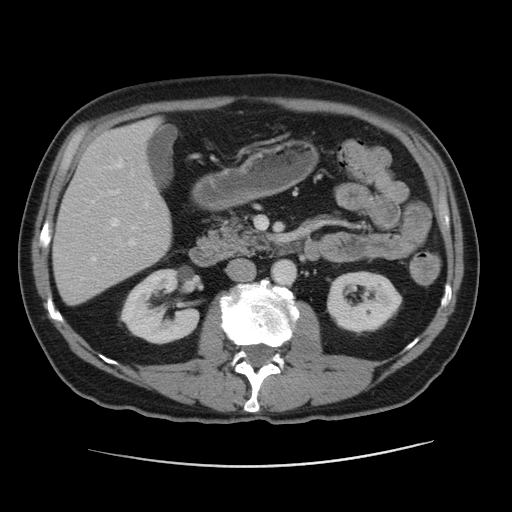

512x512 px. Computed tomography.
kidney:
  - (122, 270, 198, 342)
  - (327, 271, 401, 334)
liver:
  - (53, 121, 172, 300)